Image width 346 mm. Computed tomography. 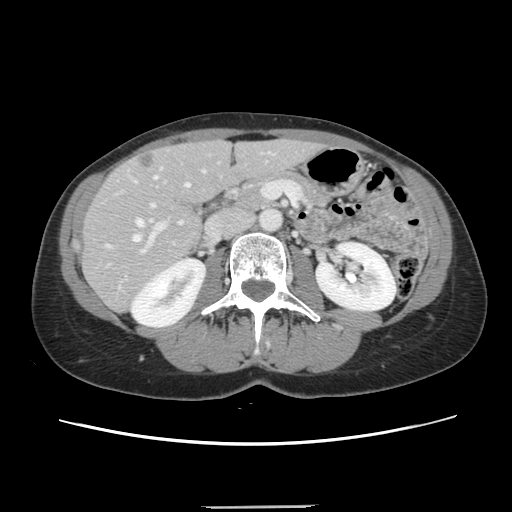

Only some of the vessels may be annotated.
Hepatic vessel at {"x1": 202, "y1": 170, "x2": 204, "y2": 172}, {"x1": 106, "y1": 244, "x2": 110, "y2": 246}, {"x1": 134, "y1": 181, "x2": 136, "y2": 182}, {"x1": 179, "y1": 221, "x2": 181, "y2": 223}, {"x1": 185, "y1": 183, "x2": 188, "y2": 186}, {"x1": 150, "y1": 204, "x2": 154, "y2": 206}, {"x1": 148, "y1": 223, "x2": 164, "y2": 244}, {"x1": 154, "y1": 176, "x2": 156, "y2": 178}, {"x1": 133, "y1": 235, "x2": 140, "y2": 241}, {"x1": 136, "y1": 219, "x2": 142, "y2": 225}, {"x1": 141, "y1": 248, "x2": 145, "y2": 251}.
Liver tumor at {"x1": 139, "y1": 153, "x2": 152, "y2": 167}.